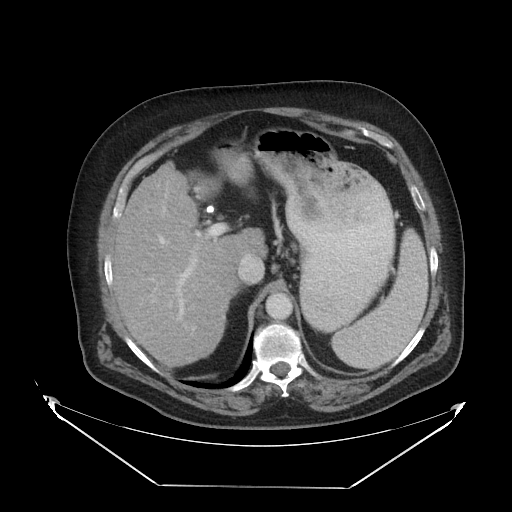
Computed tomography | Abdomen

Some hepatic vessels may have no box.
Hepatic vessel — (177, 258, 196, 316), (239, 254, 262, 281), (209, 224, 223, 235), (197, 233, 199, 235).